Abdomen. CT image. Slice index 3.
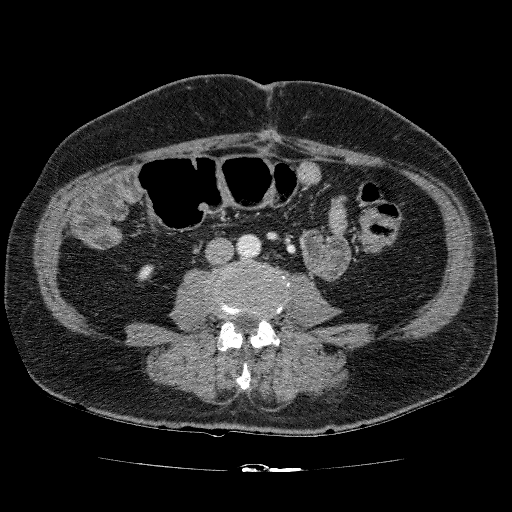 Kidney — x1=139 y1=265 x2=152 y2=279.